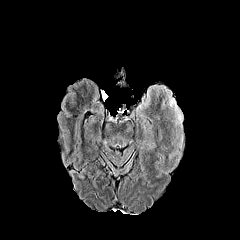
FLAIR MR image.
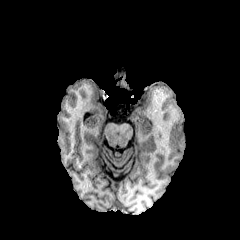
Same slice, T1-weighted MR image.
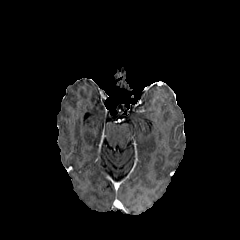
Same slice, post-contrast T1-weighted MR.
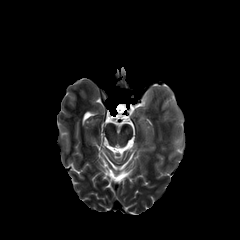
T2-weighted MRI of the same slice.
Brain
<segmentation>
  <edema>bbox(168, 97, 182, 124)</edema>
</segmentation>